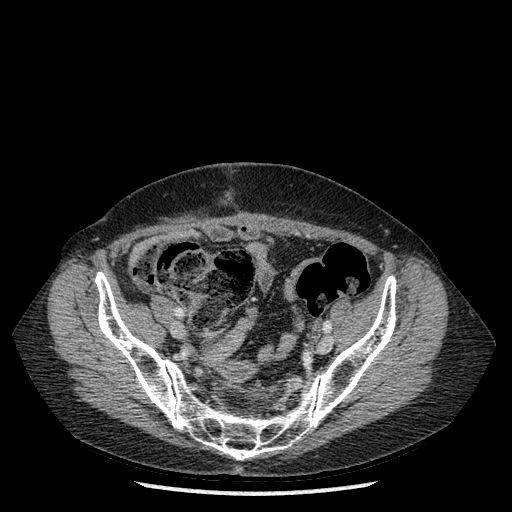

CT slice.
Bone = <box>94,272,396,460</box>.